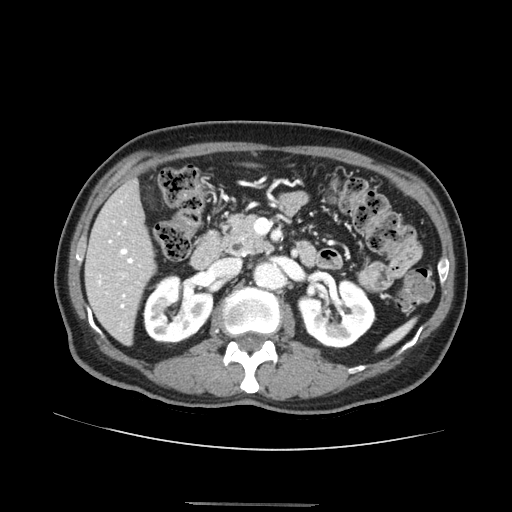 Abdomen; CT slice
The pancreas is bounded by (226, 216, 269, 253).